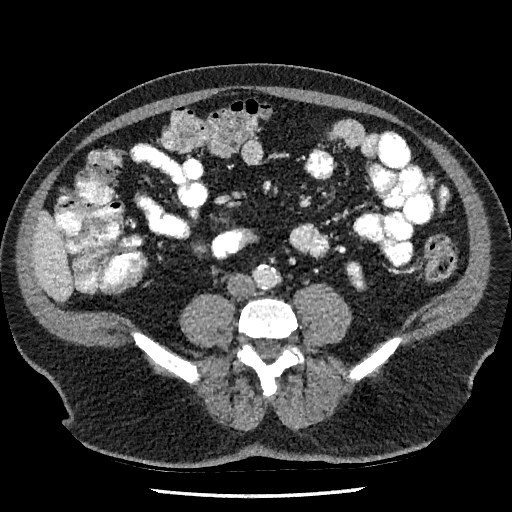

Liver, CT

Kidney: bounding box [347,263,360,278].
Liver: bounding box [34,212,71,299].